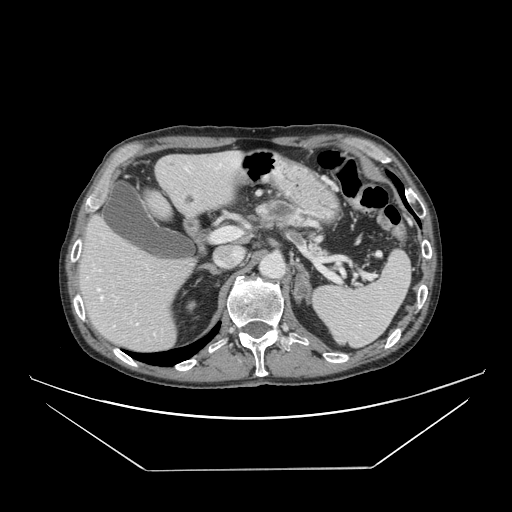
CT scan slice.

The pancreatic tumor lies within [267, 203, 291, 220]. 2 pancreas regions are located at [306, 236, 333, 261], [253, 197, 303, 229].